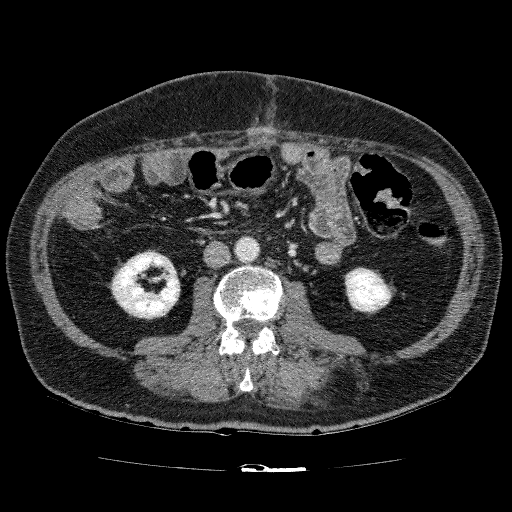

Abdomen; CT scan slice
Segmented structures:
- kidney: (x1=111, y1=251, x2=179, y2=318), (x1=345, y1=268, x2=391, y2=312)